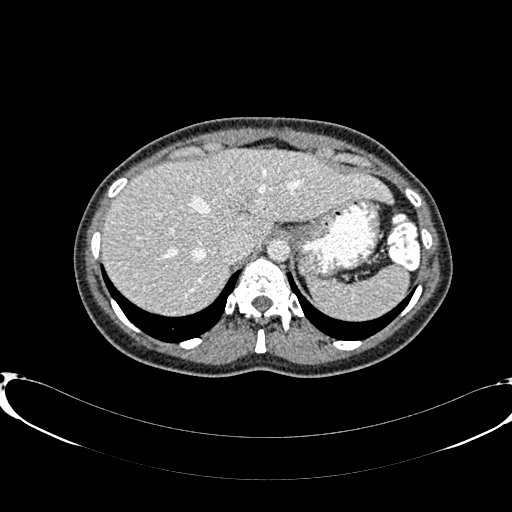

CT scan slice
{"liver": ["l=102, t=149, r=393, b=314"]}